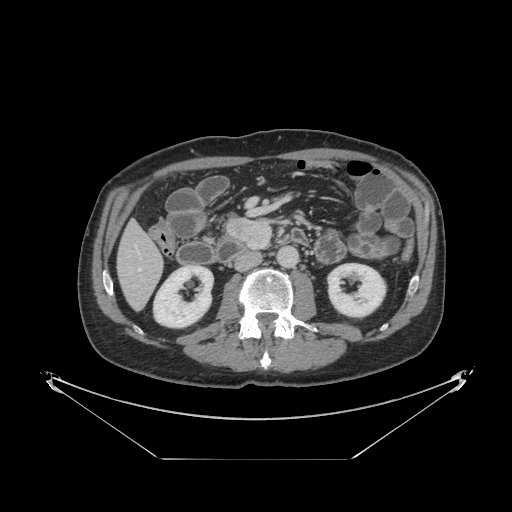 CT

Pancreas at (214, 212, 241, 237).
Pancreatic tumor at (226, 217, 272, 249).